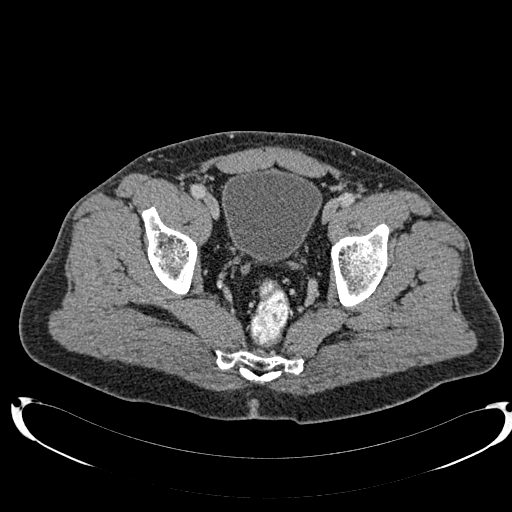

Computed tomography
Urinary bladder: bounding box 222,167,322,263.